MRI slice; 35x52 px; Slice index 15
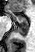
{"anterior_hippocampus": ["(7,7,18,21)", "(22,16,27,20)"], "posterior_hippocampus": ["(14,21,27,38)"]}